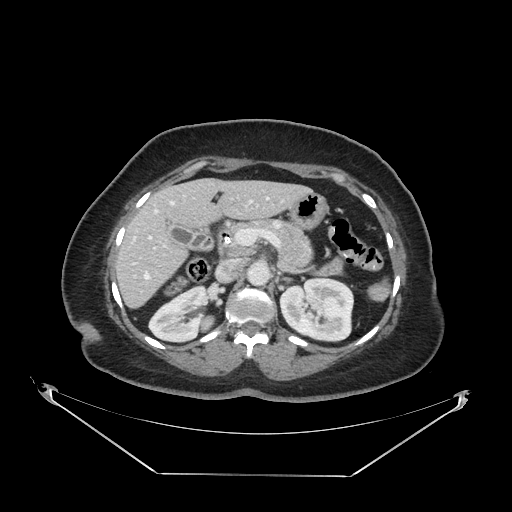
CT scan slice. 512x512 px.
Pancreas = [234,219,314,270].